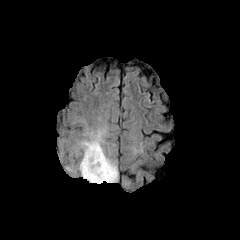
FLAIR MRI.
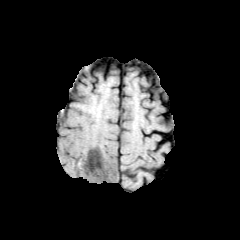
T1-weighted MRI.
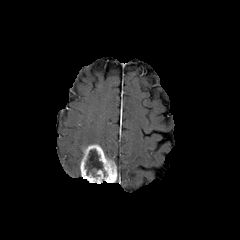
Post-contrast T1-weighted MR image of the same slice.
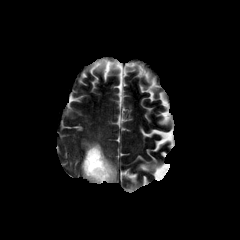
Same slice, T2-weighted MR.
Annotated regions:
• enhancing tumor: box=[80, 145, 117, 183]
• edema: box=[64, 118, 119, 182]
• non-enhancing tumor core: box=[85, 149, 107, 176]